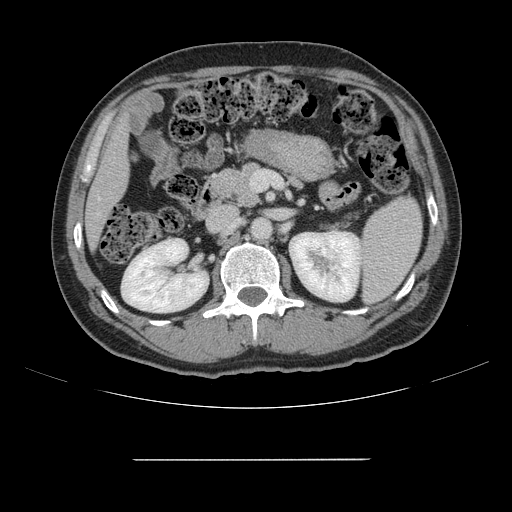 CT slice. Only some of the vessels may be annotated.
hepatic_vessel:
  - rect(98, 198, 99, 199)